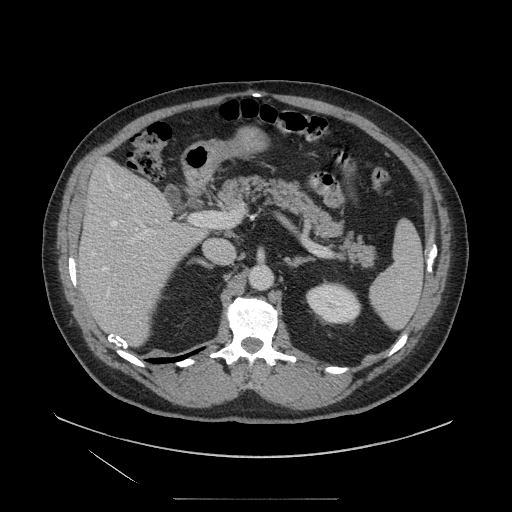
Computed tomography
Findings:
* pancreas: 212, 175, 380, 269